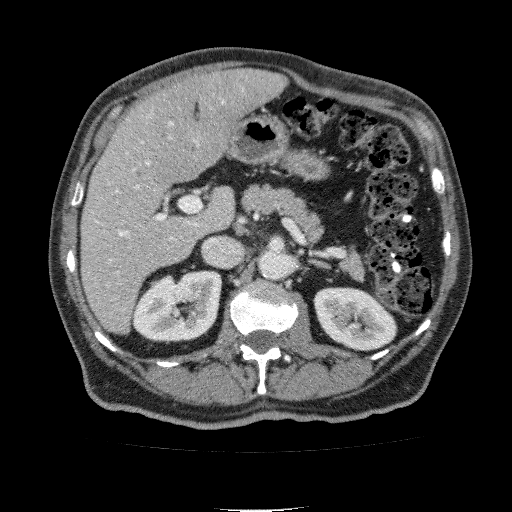

Liver, CT image, 512x512 px
liver: bbox(83, 69, 288, 336) | kidney: bbox(134, 272, 220, 340); bbox(315, 288, 395, 349)